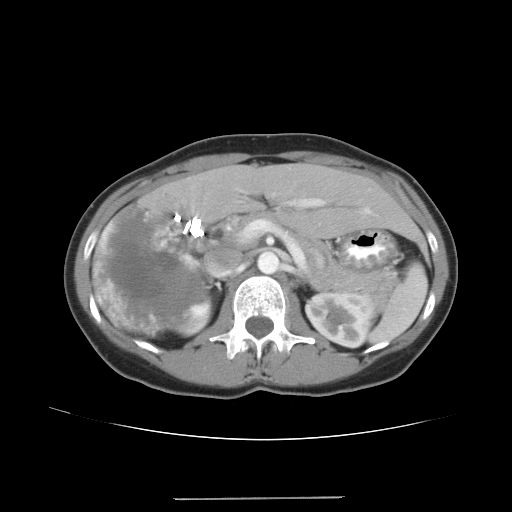
CT image | Image size 512x512
• pancreas: {"x1": 218, "y1": 212, "x2": 399, "y2": 306}